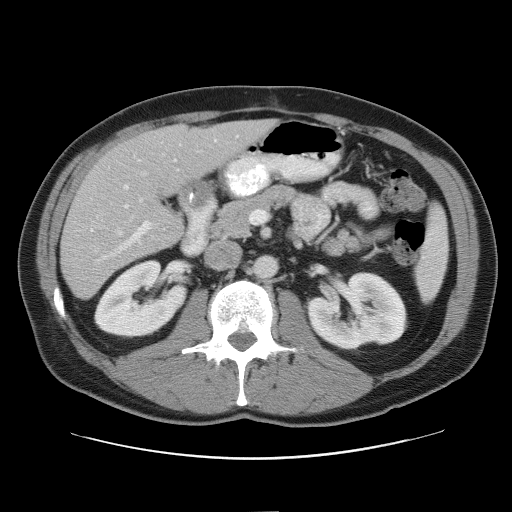

Computed tomography
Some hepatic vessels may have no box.
<segmentation>
  <hepatic_vessel>{"x1": 95, "y1": 249, "x2": 97, "y2": 251}, {"x1": 134, "y1": 155, "x2": 139, "y2": 161}, {"x1": 90, "y1": 221, "x2": 92, "y2": 230}, {"x1": 130, "y1": 216, "x2": 132, "y2": 219}, {"x1": 124, "y1": 205, "x2": 127, "y2": 208}, {"x1": 94, "y1": 222, "x2": 151, "y2": 262}, {"x1": 139, "y1": 198, "x2": 142, "y2": 200}, {"x1": 162, "y1": 154, "x2": 163, "y2": 155}, {"x1": 236, "y1": 136, "x2": 237, "y2": 137}, {"x1": 197, "y1": 151, "x2": 201, "y2": 152}, {"x1": 141, "y1": 172, "x2": 145, "y2": 175}, {"x1": 124, "y1": 185, "x2": 127, "y2": 189}, {"x1": 214, "y1": 140, "x2": 215, "y2": 141}, {"x1": 116, "y1": 230, "x2": 121, "y2": 234}</hepatic_vessel>
</segmentation>